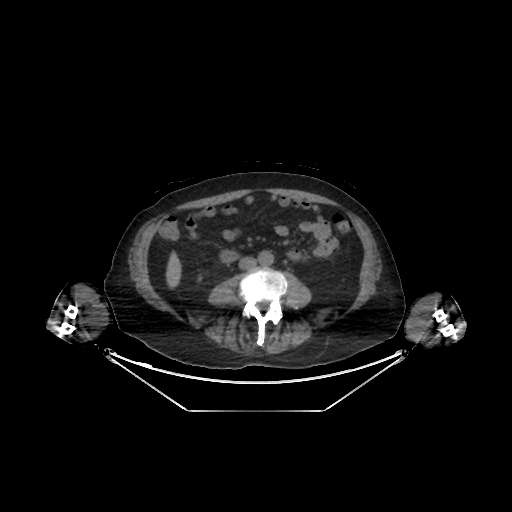
CT | Liver
<segmentation>
  <liver>box(166, 253, 180, 286)</liver>
</segmentation>